FLAIR magnetic resonance.
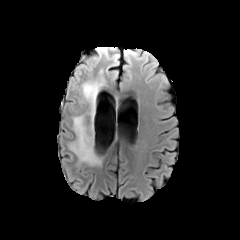
T1-weighted MRI.
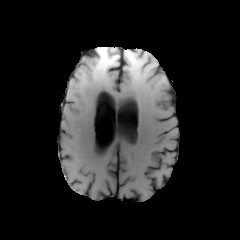
Post-contrast T1-weighted MRI.
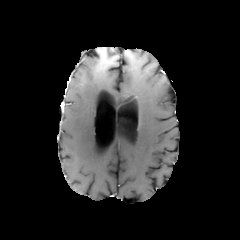
T2-weighted MR image.
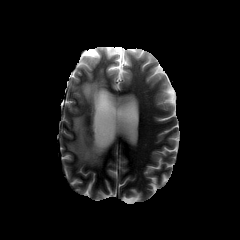
240x240 px | Brain
Non-enhancing tumor core: [93,48,117,64].
Enhancing tumor: [97,50,107,59].
Edema: [69,56,105,165], [98,58,109,68], [124,50,139,77], [107,66,117,79].